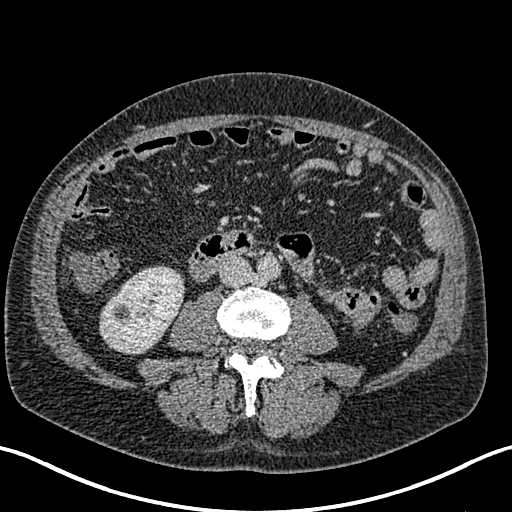
CT image | Abdomen
<segmentation>
  <kidney>bbox=[100, 267, 183, 353]</kidney>
</segmentation>